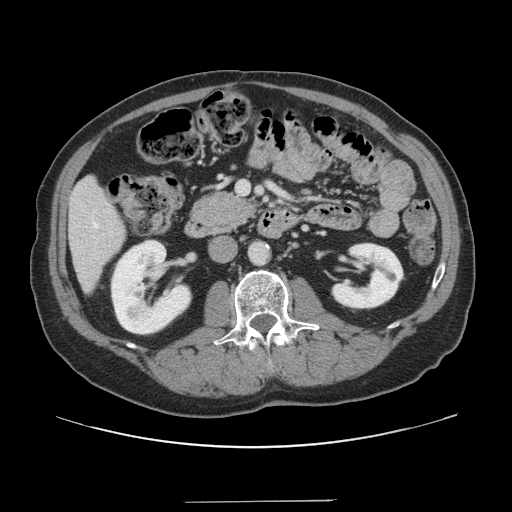

CT image, Abdomen
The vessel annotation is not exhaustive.
hepatic_vessel:
  - x1=237 y1=182 x2=248 y2=193
  - x1=94 y1=223 x2=97 y2=227